Computed tomography; 512x512

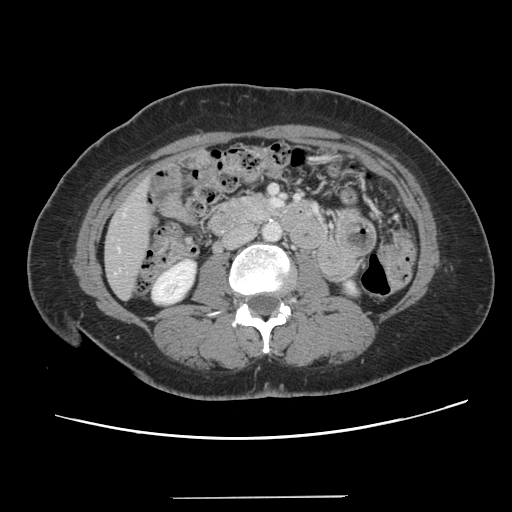

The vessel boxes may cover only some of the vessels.
hepatic_vessel:
  - (x1=117, y1=247, x2=120, y2=252)